Slice 98 of 155
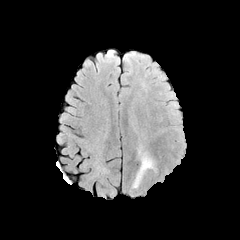
FLAIR magnetic resonance.
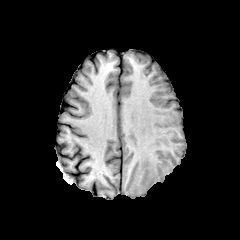
T1-weighted MRI.
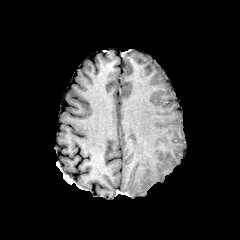
Same slice, post-contrast T1-weighted MR.
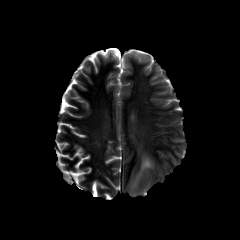
T2-weighted magnetic resonance.
{"edema": ["132:155:153:188"]}